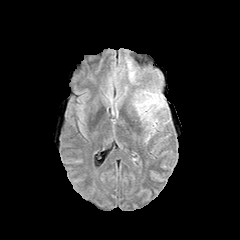
FLAIR magnetic resonance.
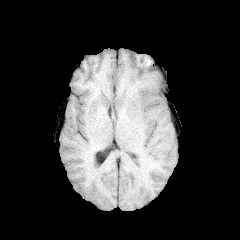
T1-weighted MR image.
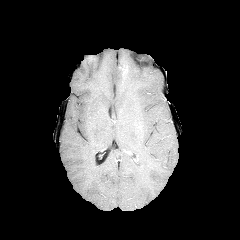
Same slice, post-contrast T1-weighted MR.
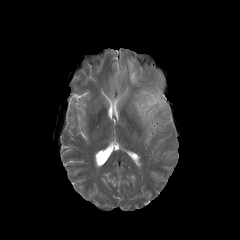
Same slice, T2-weighted MR.
240x240 px
{
  "edema": [
    "133 88 165 130"
  ]
}